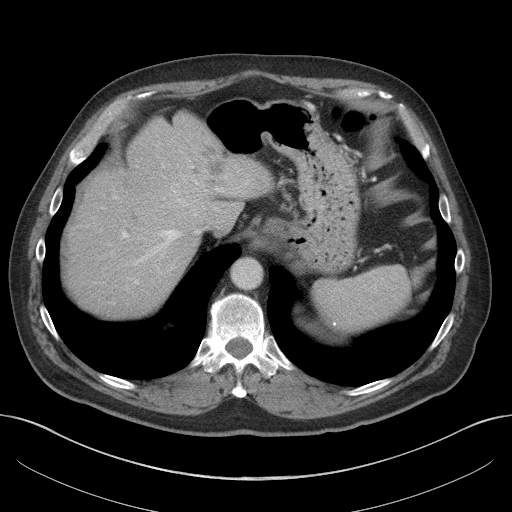 Abdomen, Image size 512x512, CT slice
Annotated regions:
- hepatic lesion: 204, 145, 215, 154; 207, 161, 224, 175
- liver: 60, 111, 273, 320